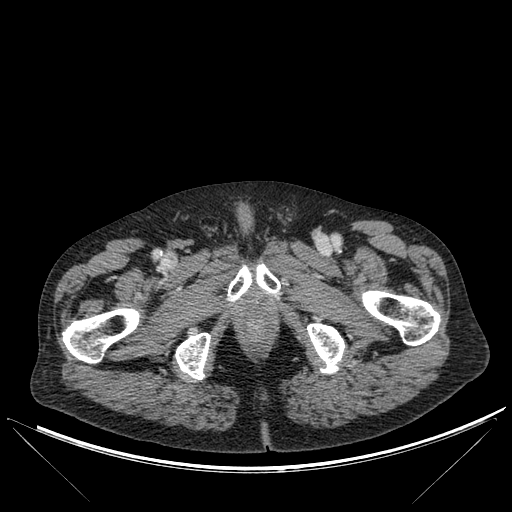
CT

Bone — [x1=307, y1=323, x2=344, y2=373], [x1=175, y1=333, x2=210, y2=380], [x1=227, y1=264, x2=280, y2=301], [x1=61, y1=308, x2=139, y2=363], [x1=361, y1=290, x2=440, y2=345].